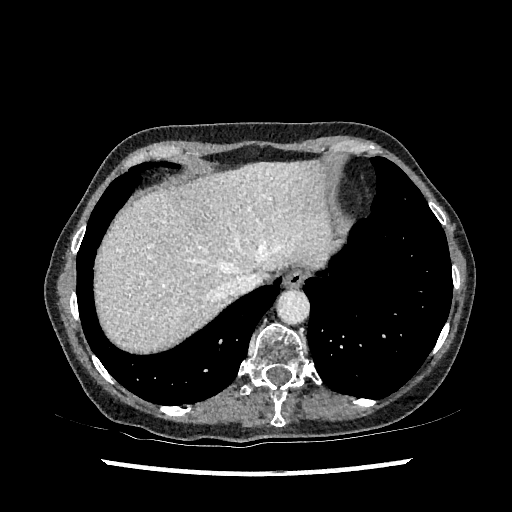 CT image

Segmented structures:
• liver: box(95, 161, 332, 349)